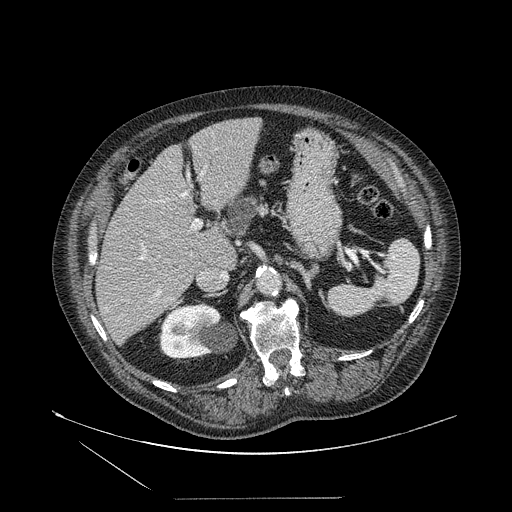
CT, Abdomen
Pancreatic tumor = (228, 197, 253, 234).
Pancreas = (225, 193, 269, 237).